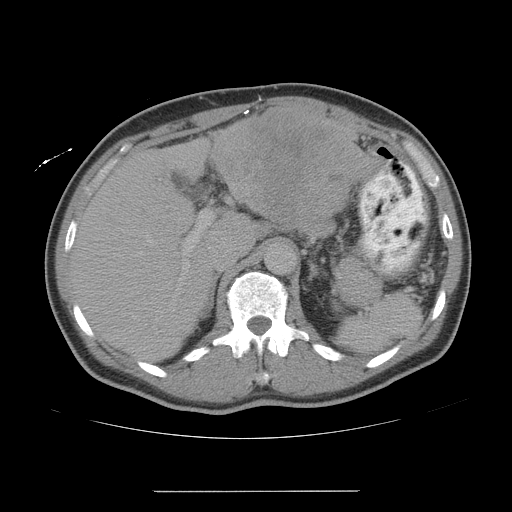
CT slice. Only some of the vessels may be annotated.
The liver tumor appears at (x1=217, y1=108, x2=374, y2=228). 5 hepatic vessel regions are located at (x1=139, y1=251, x2=141, y2=254), (x1=178, y1=211, x2=209, y2=285), (x1=146, y1=234, x2=154, y2=245), (x1=171, y1=246, x2=173, y2=249), (x1=179, y1=218, x2=180, y2=219).